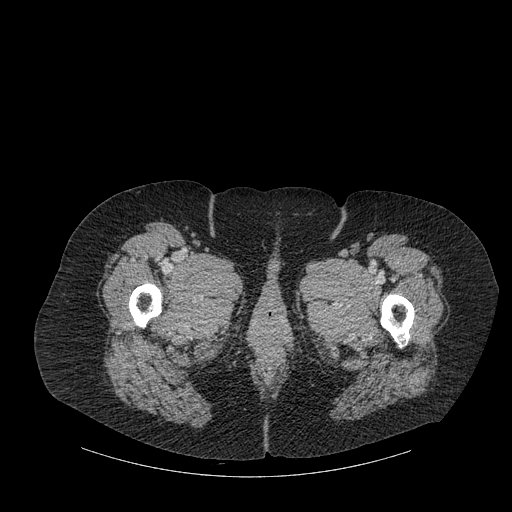

512x512 px, CT
2 bone regions are bounded by {"x1": 380, "y1": 294, "x2": 414, "y2": 347}, {"x1": 129, "y1": 283, "x2": 161, "y2": 327}.